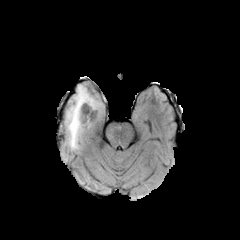
FLAIR MRI.
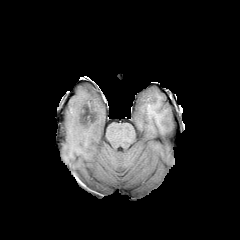
Same slice, T1-weighted MR image.
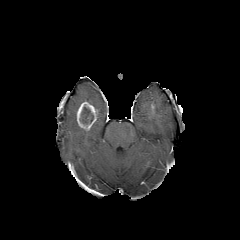
Post-contrast T1-weighted MR.
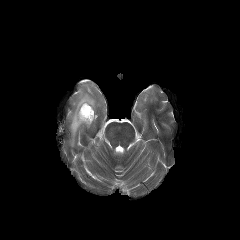
T2-weighted MRI.
240x240.
enhancing_tumor:
  - l=77, t=99, r=94, b=128
non-enhancing_tumor_core:
  - l=82, t=106, r=96, b=124
edema:
  - l=64, t=85, r=100, b=149